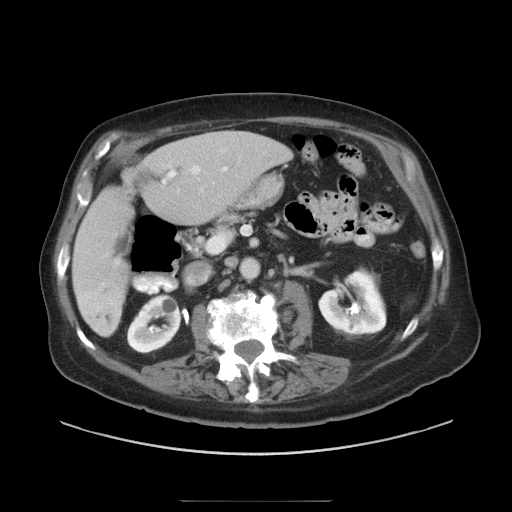 CT scan slice, Liver
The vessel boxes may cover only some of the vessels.
The liver tumor is at box(93, 311, 114, 328). 7 hepatic vessel regions are bounded by box(206, 233, 227, 252); box(162, 171, 176, 183); box(191, 166, 200, 174); box(200, 189, 202, 191); box(177, 188, 180, 192); box(222, 149, 224, 152); box(222, 167, 226, 170).